512x512. CT scan slice. Abdomen. Image width 475 mm. 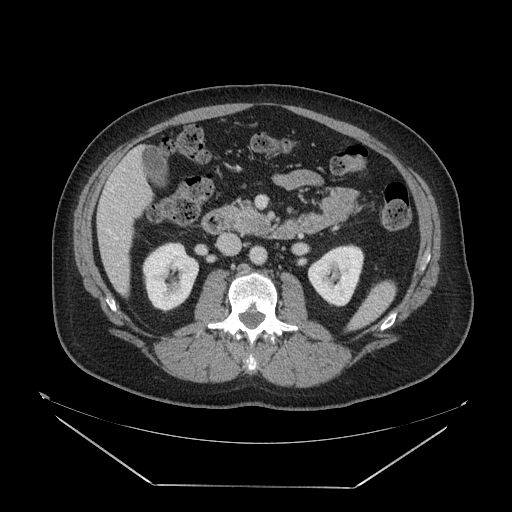 <segmentation>
  <pancreas>227 205 265 233</pancreas>
  <pancreatic_tumor>247 217 268 234</pancreatic_tumor>
</segmentation>